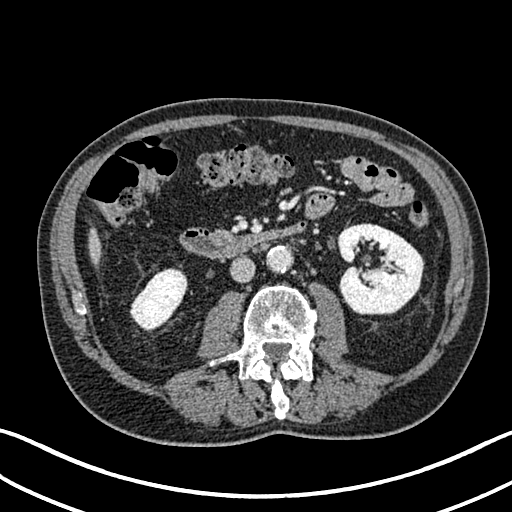
Computed tomography. {
  "kidney": [
    "rect(131, 269, 186, 329)",
    "rect(339, 224, 422, 313)"
  ],
  "liver": [
    "rect(89, 232, 100, 262)"
  ]
}